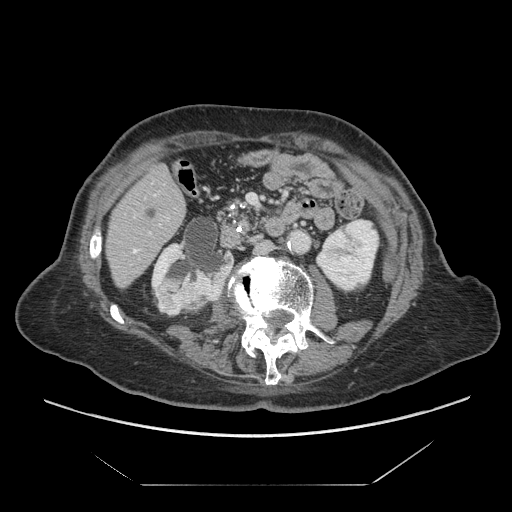 CT slice
The pancreas is located at {"x1": 213, "y1": 195, "x2": 261, "y2": 226}.